33x50. Magnetic resonance. Slice 20/35.
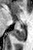

Annotated regions:
- posterior hippocampus: [x1=13, y1=27, x2=25, y2=40]